CT image. 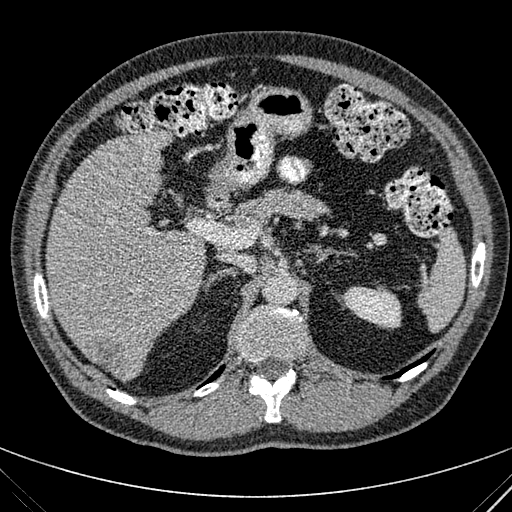 <segmentation>
  <liver_lesion>bbox=[83, 333, 131, 373]</liver_lesion>
  <liver>bbox=[46, 130, 202, 379]</liver>
  <kidney>bbox=[344, 287, 400, 327]</kidney>
</segmentation>